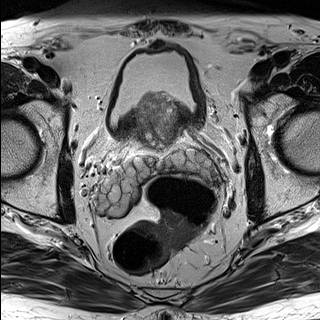
T2-weighted MRI.
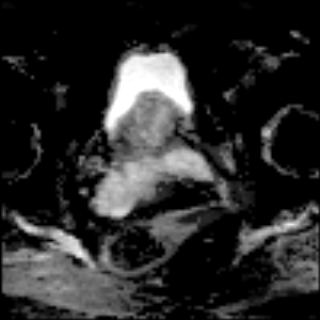
ADC MR image.
Pelvis.
* prostate transition zone: 135:94:176:146